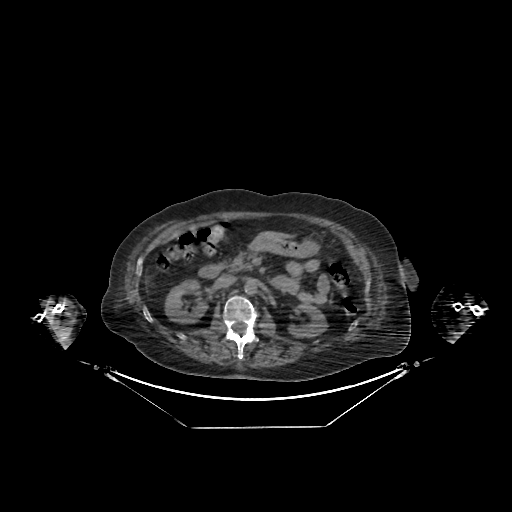
Computed tomography. Abdomen. kidney: bbox=[288, 303, 327, 337]; bbox=[165, 279, 208, 323] | liver: bbox=[242, 251, 265, 257]; bbox=[251, 231, 292, 244]